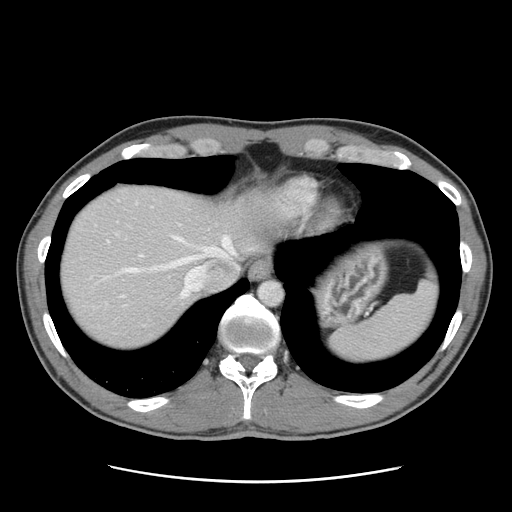 Liver | CT slice | Image size 512x512
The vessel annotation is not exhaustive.
9 hepatic vessel regions are located at (103, 276, 107, 279), (202, 236, 233, 257), (121, 295, 123, 296), (123, 268, 138, 271), (107, 240, 108, 242), (139, 254, 143, 256), (153, 256, 197, 268), (174, 236, 182, 241), (181, 266, 205, 295).